Computed tomography. 512x512 px. Slice 40 of 124.

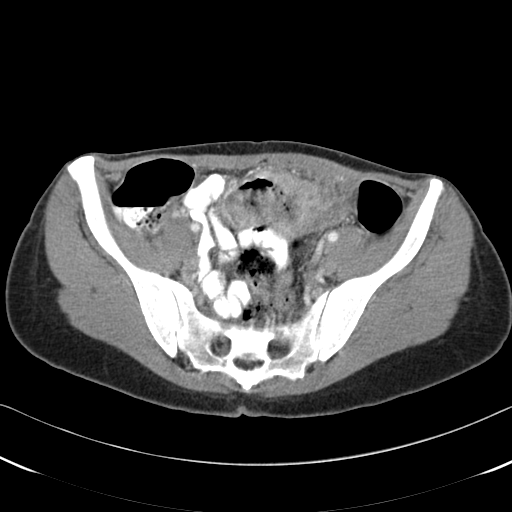

<segmentation>
  <colon_tumor><bbox>255, 168, 350, 235</bbox></colon_tumor>
</segmentation>